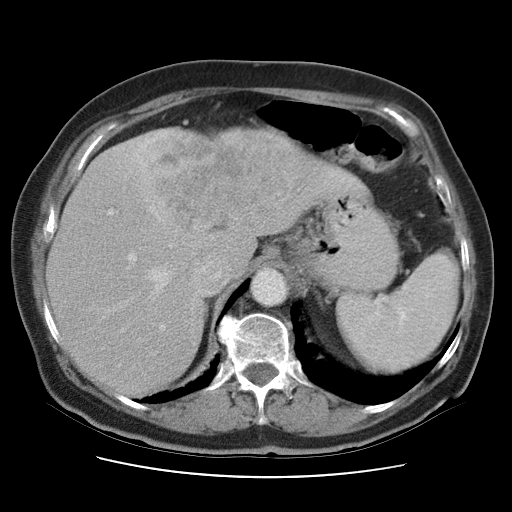 CT.
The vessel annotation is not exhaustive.
The liver tumor is at bbox(143, 132, 303, 232). 6 hepatic vessel regions are bounded by bbox(130, 254, 134, 259); bbox(108, 211, 112, 214); bbox(210, 274, 215, 278); bbox(123, 293, 139, 305); bbox(207, 262, 212, 265); bbox(147, 268, 170, 286).